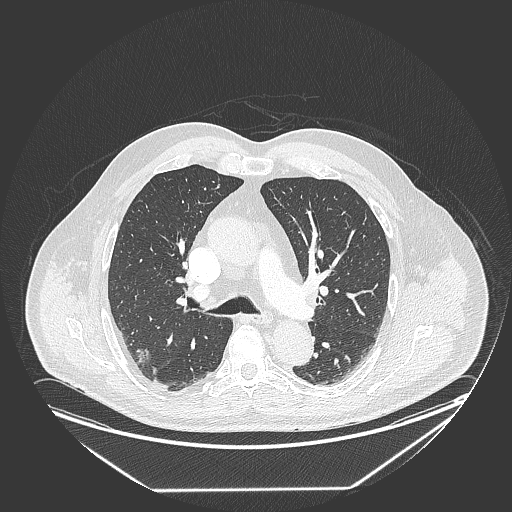 512x512 px; CT

<segmentation>
  <lung_tumor>x1=136, y1=348, x2=151, y2=372</lung_tumor>
</segmentation>